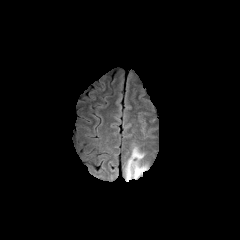
FLAIR MR.
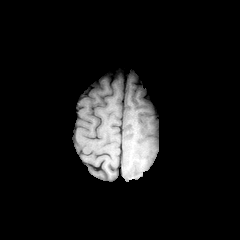
T1-weighted MR.
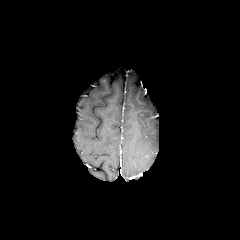
Same slice, post-contrast T1-weighted MR.
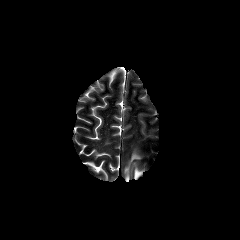
T2-weighted MR image.
Brain.
Edema at <bbox>124, 151, 146, 181</bbox>.